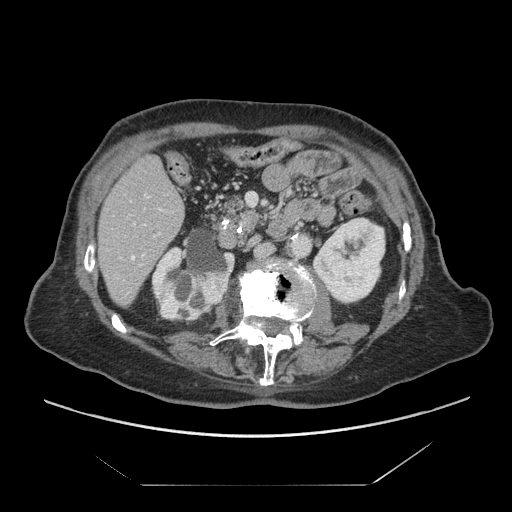
CT
{"pancreatic_tumor": ["x1=240 y1=214 x2=261 y2=232"], "pancreas": ["x1=209 y1=196 x2=263 y2=237"]}